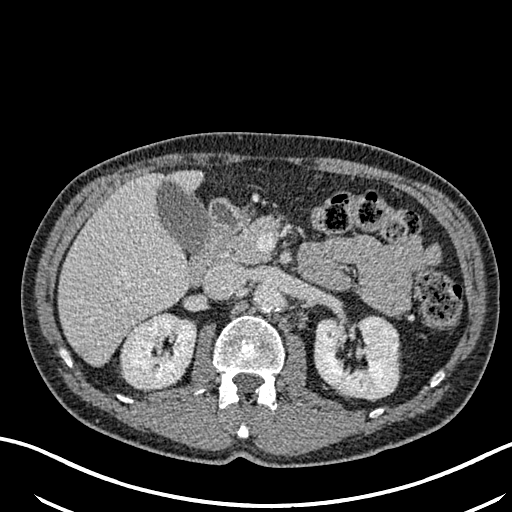
CT
Findings:
* liver: left=172, top=171, right=201, bottom=191; left=58, top=174, right=188, bottom=365
* kidney: left=122, top=315, right=195, bottom=388; left=315, top=317, right=397, bottom=398
* focal liver lesion: left=76, top=347, right=87, bottom=358